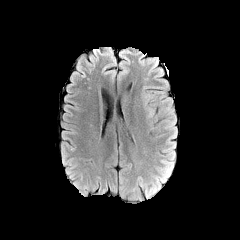
FLAIR MR image.
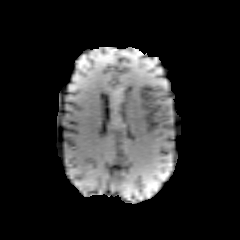
T1-weighted MR of the same slice.
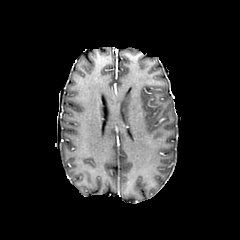
Post-contrast T1-weighted MRI of the same slice.
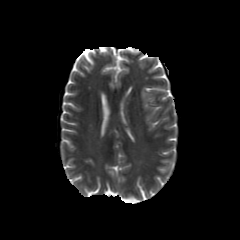
T2-weighted MR.
Image size 240x240
{"edema": ["(left=166, top=116, right=177, bottom=142)", "(left=164, top=106, right=173, bottom=114)"]}